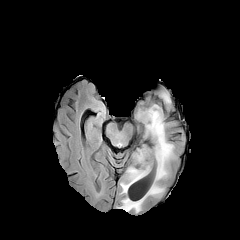
FLAIR MRI.
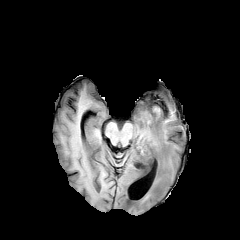
T1-weighted MRI of the same slice.
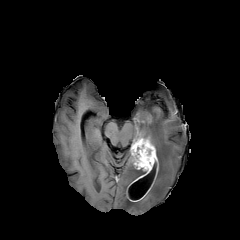
Same slice, post-contrast T1-weighted magnetic resonance.
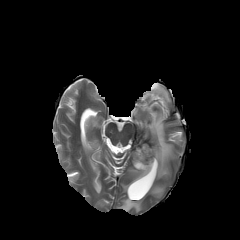
T2-weighted MR image of the same slice.
non-enhancing_tumor_core:
  - 148 162 159 173
  - 132 139 153 157
edema:
  - 161 92 170 102
  - 118 104 175 212
enhancing_tumor:
  - 133 147 157 179